Head. Slice index 108.
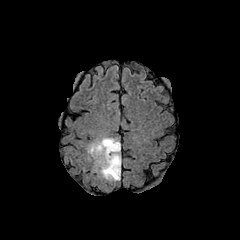
FLAIR MRI.
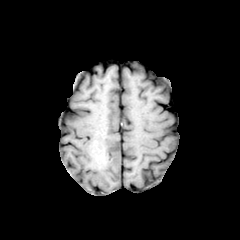
T1-weighted magnetic resonance.
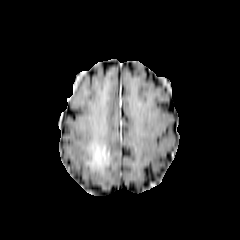
Post-contrast T1-weighted MR.
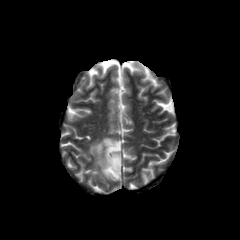
Same slice, T2-weighted MR image.
edema: bbox(86, 136, 121, 182) | non-enhancing tumor core: bbox(91, 144, 117, 169) | enhancing tumor: bbox(93, 147, 105, 166)